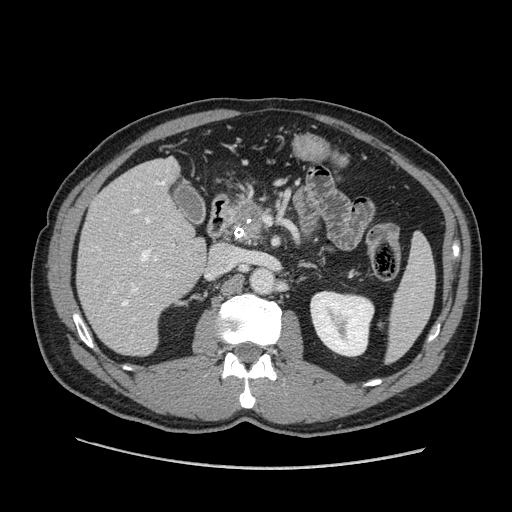
CT
{
  "pancreas": [
    "(228, 199, 272, 246)"
  ],
  "pancreatic_tumor": [
    "(238, 202, 264, 235)"
  ]
}